Slice 83 of 155; Head
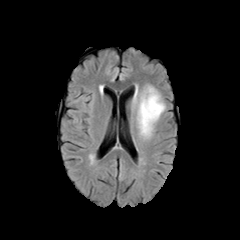
FLAIR MRI.
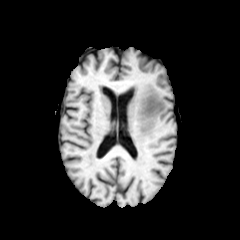
T1-weighted MR of the same slice.
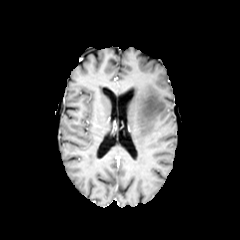
Same slice, post-contrast T1-weighted magnetic resonance.
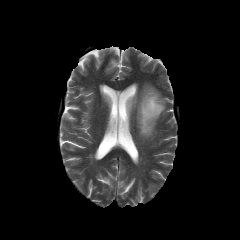
T2-weighted MR image of the same slice.
Edema at x1=133 y1=86 x2=165 y2=136.